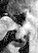 MRI slice | 38x53 px
posterior_hippocampus:
  - (13, 39, 25, 46)
anterior_hippocampus:
  - (10, 14, 11, 16)